Head | Slice 58/155
FLAIR MRI.
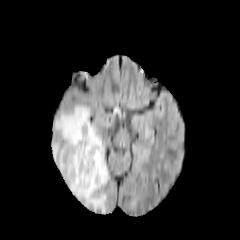
T1-weighted MRI.
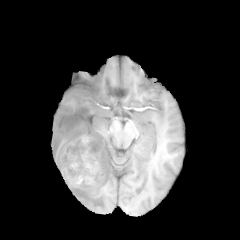
Post-contrast T1-weighted magnetic resonance.
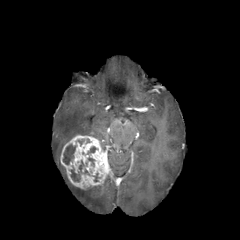
T2-weighted MR.
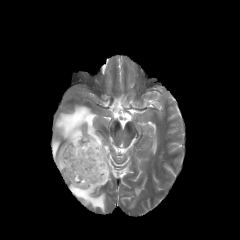
2 non-enhancing tumor core regions are located at [62, 144, 75, 165], [68, 165, 81, 182]. The enhancing tumor appears at [60, 135, 108, 189]. The edema appears at [52, 104, 106, 212].